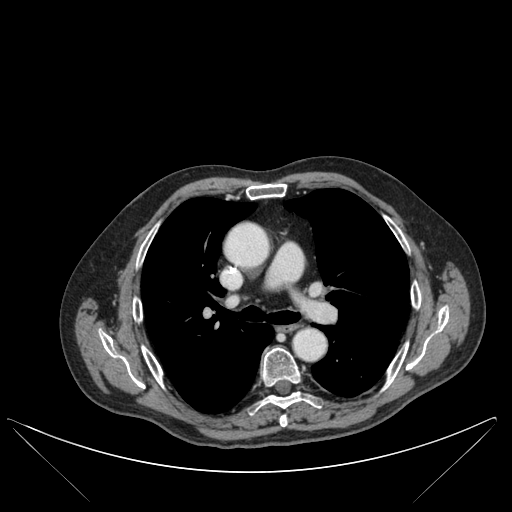

CT scan slice; 512x512

<segmentation>
  <bone>[386,216,406,246], [411,281,420,308], [406,306,448,369], [133,297,142,321], [280,415,286,426], [383,343,408,389], [246,184,286,199], [100,332,144,388], [262,347,300,385], [259,391,319,408], [137,227,155,265], [142,346,163,386]</bone>
  <lung>[141,198,299,413], [284,189,409,396]</lung>
</segmentation>